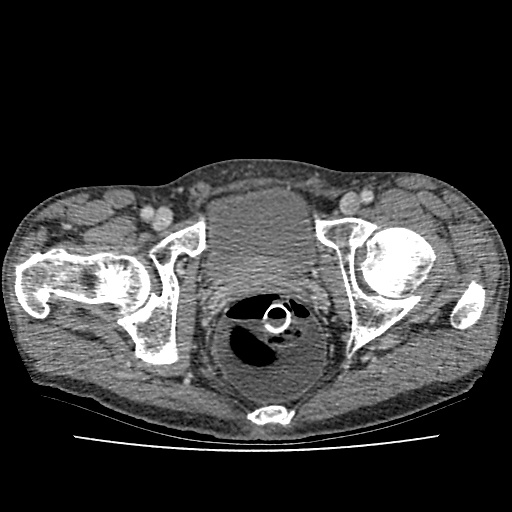
Lower abdomen. Computed tomography.

urinary_bladder:
  - rect(196, 186, 315, 281)